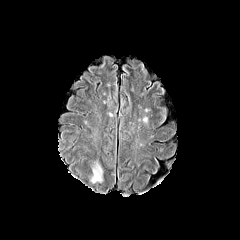
FLAIR MR image.
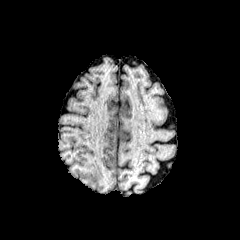
T1-weighted MRI.
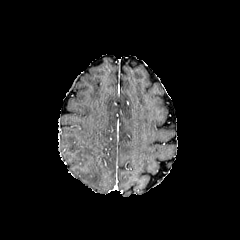
Post-contrast T1-weighted MR.
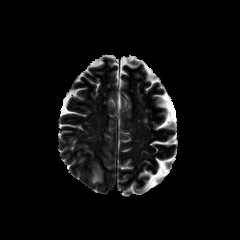
T2-weighted MR image of the same slice.
Head; 240x240
edema:
  - bbox(91, 169, 101, 183)